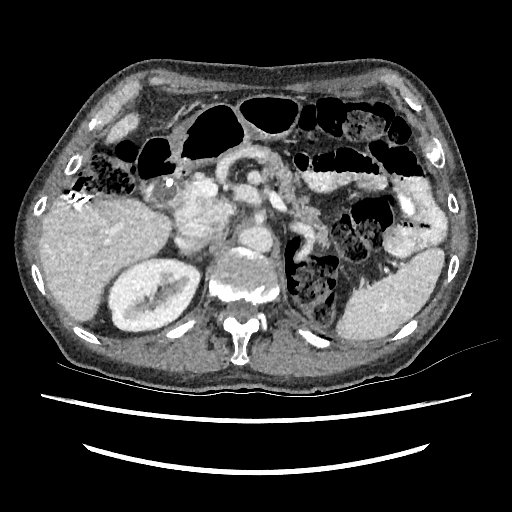

Computed tomography, Abdomen, 512x512

The kidney appears at x1=109 y1=259 x2=199 y2=331. 2 liver regions are bounded by x1=107 y1=114 x2=137 y2=141, x1=40 y1=199 x2=170 y2=320.